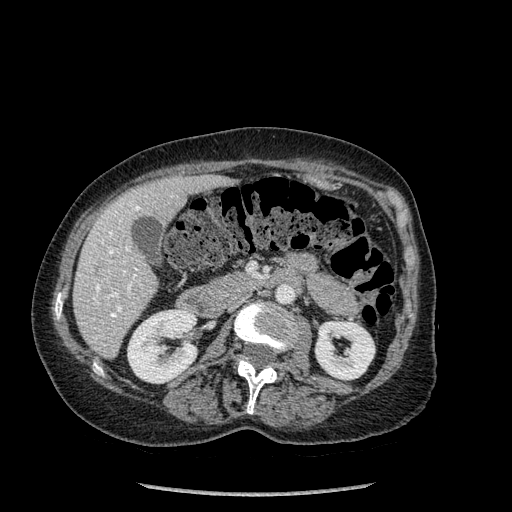
CT scan slice
Liver: 73,175,238,359.
Kidney: 127,310,196,383; 315,322,374,379.
Bone: 54,293,63,319; 234,301,298,352; 236,358,282,414; 93,362,103,375.